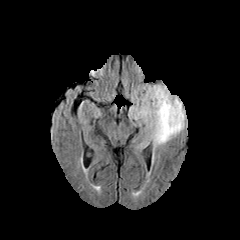
FLAIR MR.
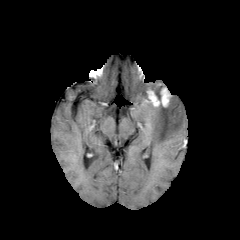
T1-weighted magnetic resonance.
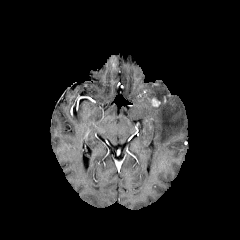
Post-contrast T1-weighted MRI of the same slice.
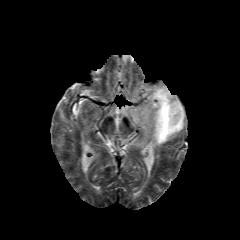
T2-weighted magnetic resonance of the same slice.
The edema is bounded by x1=129, y1=85, x2=186, y2=151. The enhancing tumor is at x1=146, y1=97, x2=160, y2=108.